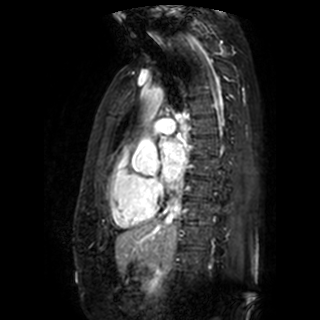

Image size 320x320; MRI; Cardiac
Left atrium = (x1=161, y1=140, x2=186, y2=180).